Image width 240 mm
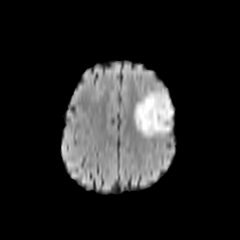
FLAIR MR image.
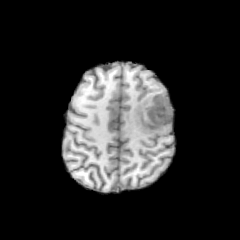
T1-weighted MRI.
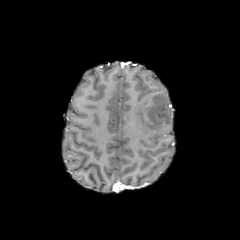
Post-contrast T1-weighted MRI.
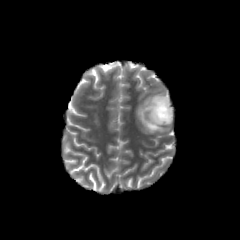
T2-weighted MR image.
non-enhancing tumor core: x1=142 y1=95 x2=171 y2=128 | edema: x1=134 y1=87 x2=174 y2=137